FLAIR MR.
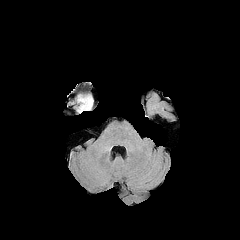
T1-weighted MR image.
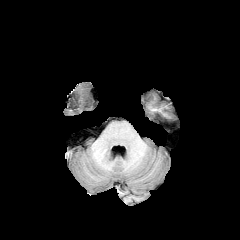
Post-contrast T1-weighted MRI.
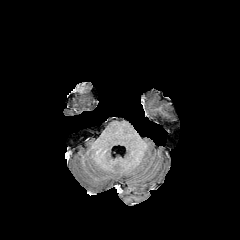
T2-weighted magnetic resonance.
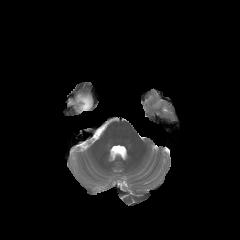
Image size 240x240
• edema: <box>76,94,92,113</box>